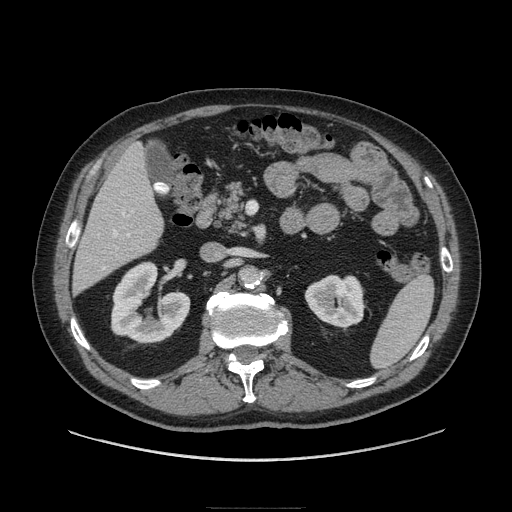

Image size 512x512. Computed tomography. Abdomen. Annotated regions:
- pancreas: left=217, top=182, right=247, bottom=228